Slice index 122, Field of view 240x240 mm, Image size 240x240
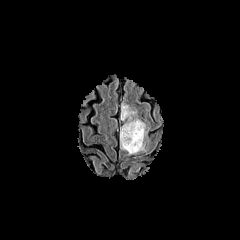
FLAIR MR image.
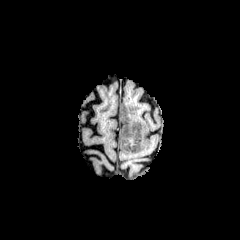
T1-weighted MR image of the same slice.
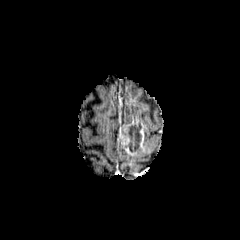
Post-contrast T1-weighted magnetic resonance of the same slice.
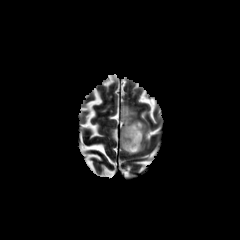
T2-weighted MR image of the same slice.
The non-enhancing tumor core is located at (126,122,141,152). The edema is located at (120,103,135,118). 2 enhancing tumor regions appear at (139,122,146,151), (120,124,137,156).